240x240. Field of view 240 mm wide, 1.00 mm slice spacing.
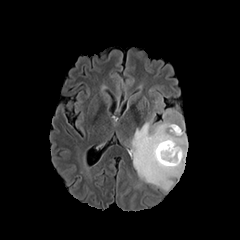
FLAIR magnetic resonance.
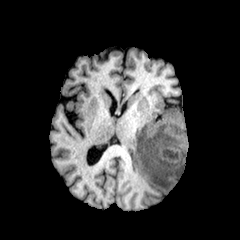
Same slice, T1-weighted MR image.
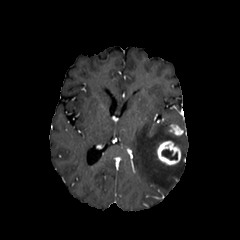
Post-contrast T1-weighted MRI.
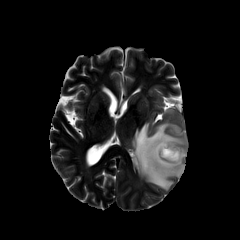
Same slice, T2-weighted magnetic resonance.
Edema: <box>132,120,187,190</box>.
Non-enhancing tumor core: <box>162,149,177,160</box>.
Enhancing tumor: <box>157,141,180,165</box>, <box>169,124,183,135</box>.